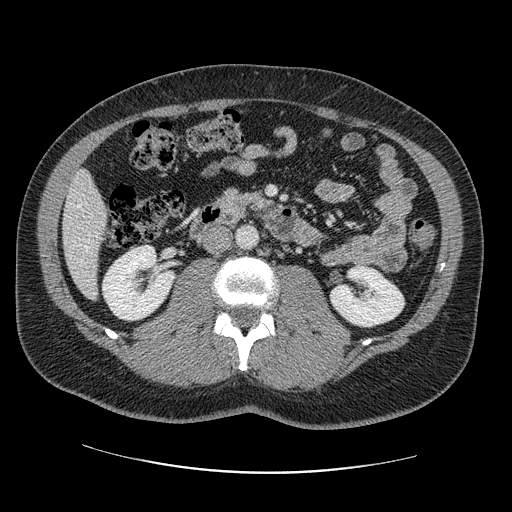
CT image

pancreas:
  - {"x1": 214, "y1": 186, "x2": 249, "y2": 222}